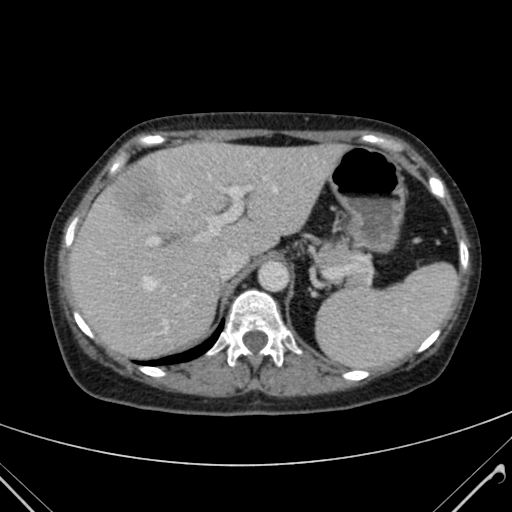 Liver, CT image
Focal liver lesion — [113, 164, 165, 221].
Liver — [70, 142, 344, 357].